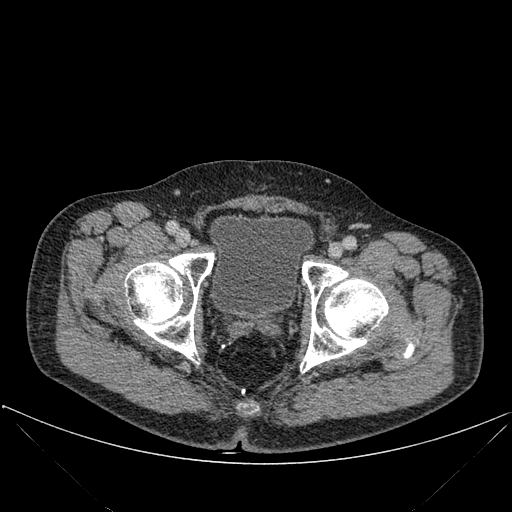
CT scan slice; 512x512

The urinary bladder is located at bbox(209, 214, 314, 323). 4 bone regions are bounded by bbox(404, 343, 413, 357); bbox(238, 404, 258, 412); bbox(300, 261, 388, 372); bbox(125, 253, 214, 362).